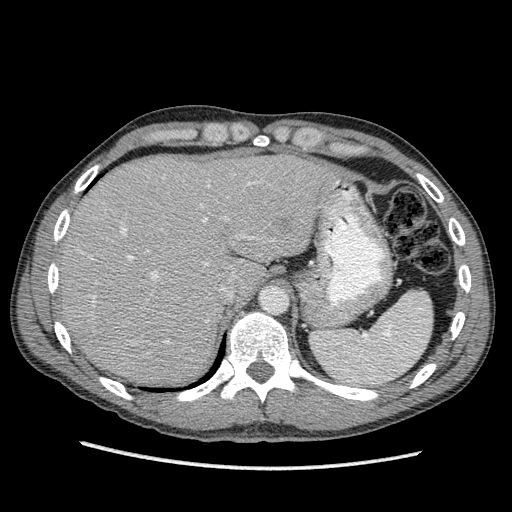 512x512; CT
The liver lies within rect(56, 149, 337, 386). The focal liver lesion is bounded by rect(274, 215, 291, 233).